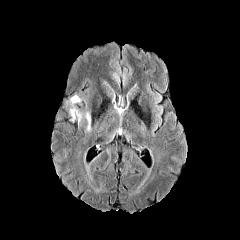
FLAIR MR image.
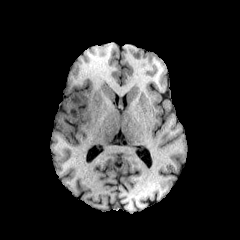
Same slice, T1-weighted MRI.
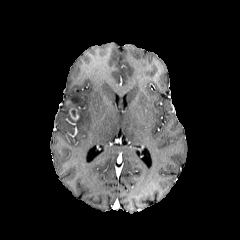
Same slice, post-contrast T1-weighted magnetic resonance.
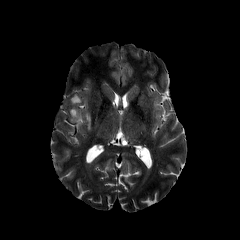
T2-weighted MRI.
240x240 px.
The enhancing tumor is located at region(66, 99, 78, 121). 2 edema regions are located at region(69, 94, 81, 104); region(85, 113, 90, 131).